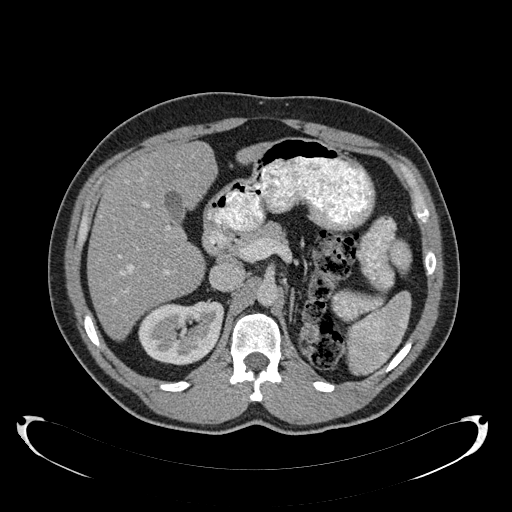

CT image | 512x512 px
Annotated regions:
- liver: (239, 144, 267, 162), (88, 143, 216, 338)
- kidney: (139, 302, 223, 364)